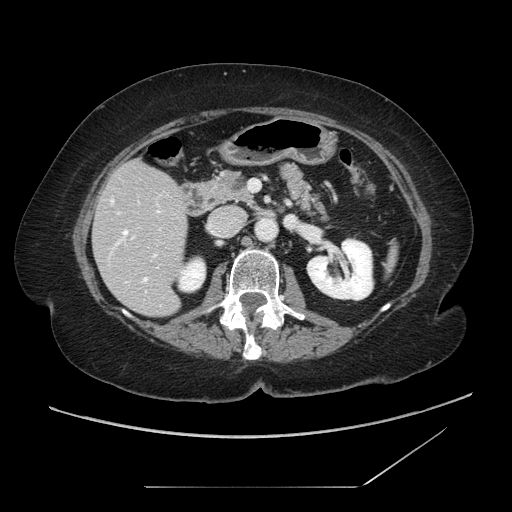

CT scan slice | Abdomen
Pancreas at 211:169:254:205, 279:162:328:222.
Pancreatic tumor at 230:176:245:191.